512x512. CT image. Slice 440/771.

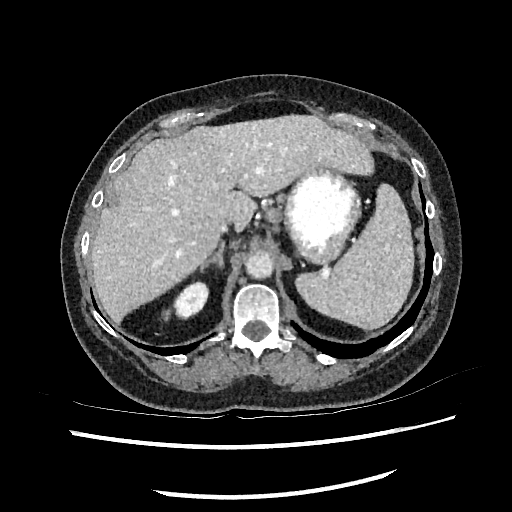
Annotated regions:
* kidney: (176,283,207,316)
* liver: (90,114,373,323)